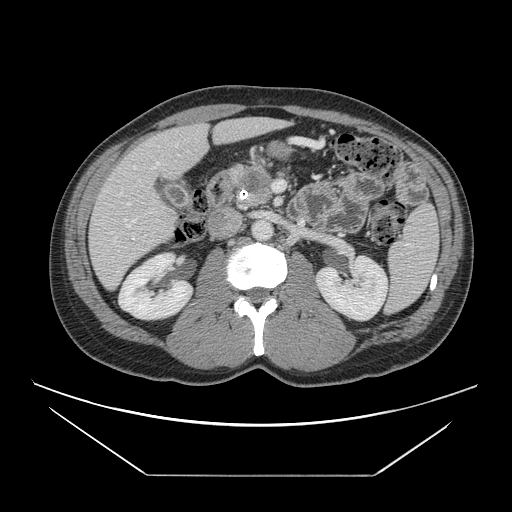
CT slice | Image size 512x512

Segmented structures:
• pancreatic tumor: 242,170,261,191
• pancreas: 235,169,271,207